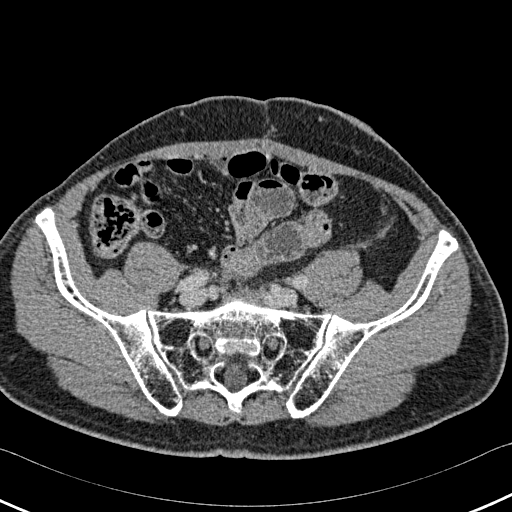
512x512 px | CT slice
The bone is bounded by 36, 209, 457, 417.